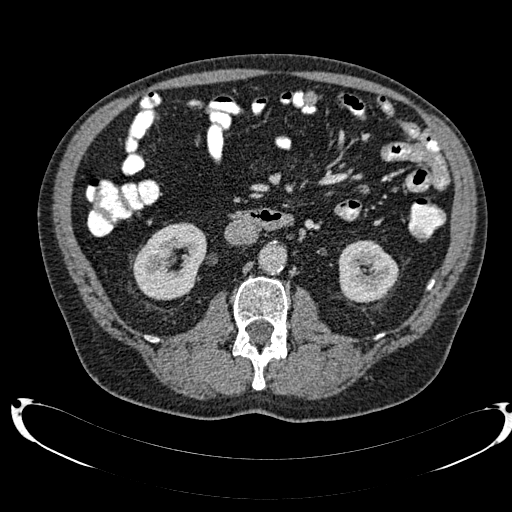 Abdomen, Computed tomography
{"kidney": ["rect(133, 223, 206, 299)", "rect(339, 240, 398, 302)"]}